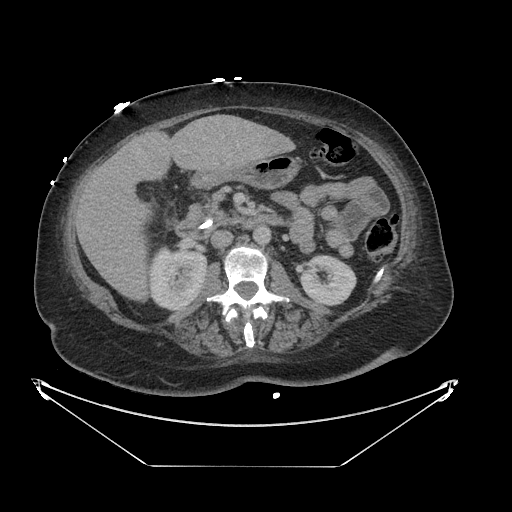

CT scan slice, Abdomen
The pancreas is located at 205, 194, 242, 226.